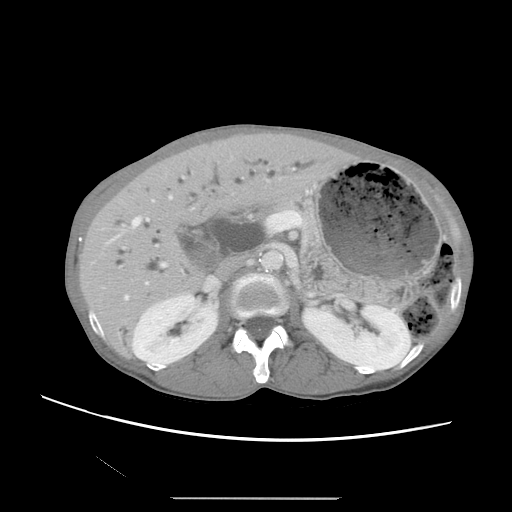
512x512 px. CT slice.
The pancreas appears at box(275, 197, 316, 241).